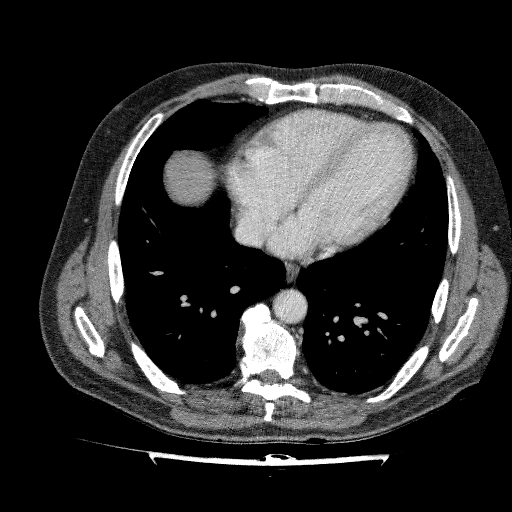
Computed tomography.
liver: l=164, t=152, r=213, b=204